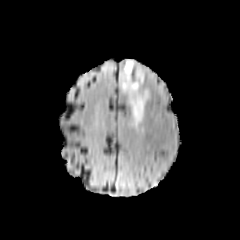
FLAIR MRI.
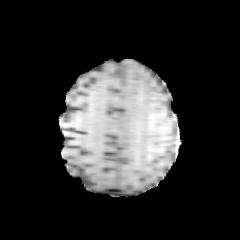
T1-weighted MR.
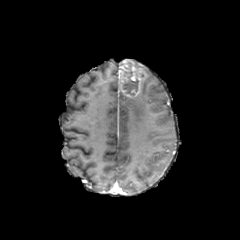
Post-contrast T1-weighted MR image.
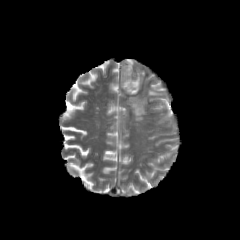
T2-weighted MR.
Brain
The enhancing tumor appears at rect(119, 59, 141, 96). The non-enhancing tumor core appears at rect(122, 79, 139, 96). The edema is bounded by rect(129, 88, 147, 123).